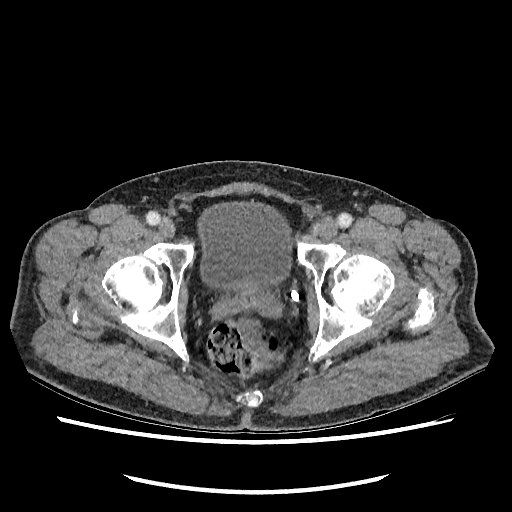
512x512 px, Computed tomography
<segmentation>
  <urinary_bladder>(198, 201, 292, 297)</urinary_bladder>
</segmentation>